Brain
FLAIR MR image.
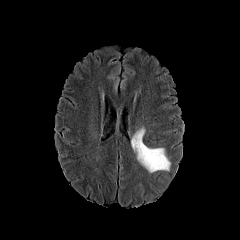
T1-weighted MRI.
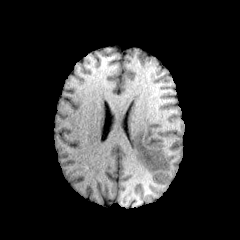
Post-contrast T1-weighted MRI.
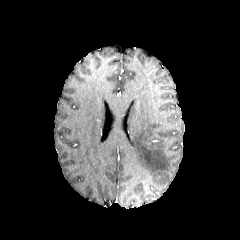
T2-weighted MR.
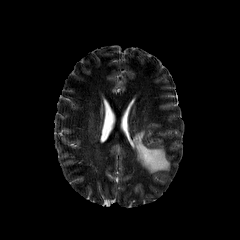
Edema at region(131, 130, 169, 172).